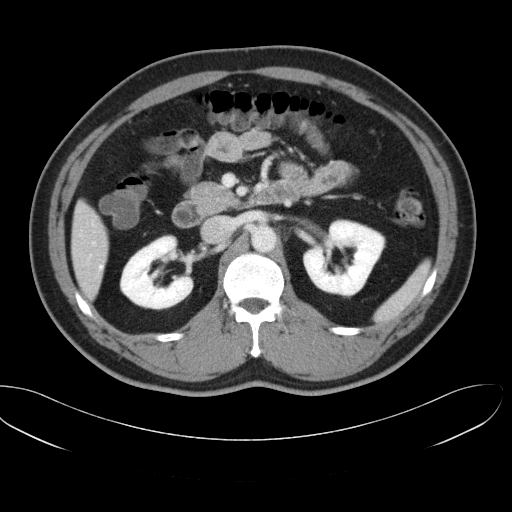 CT scan slice. 512x512.
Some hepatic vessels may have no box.
<segmentation>
  <hepatic_vessel>left=92, top=242, right=95, bottom=245; left=92, top=221, right=93, bottom=225; left=99, top=265, right=102, bottom=268; left=87, top=254, right=91, bottom=264</hepatic_vessel>
</segmentation>